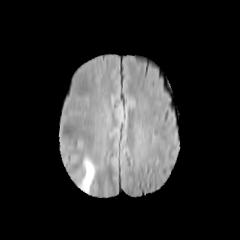
FLAIR magnetic resonance.
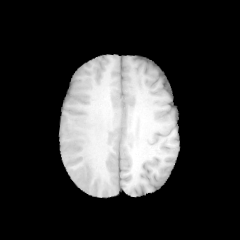
T1-weighted MR.
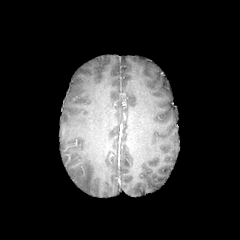
Post-contrast T1-weighted MRI.
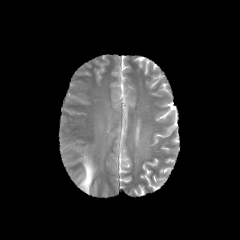
T2-weighted magnetic resonance of the same slice.
edema:
  - 78:157:95:192